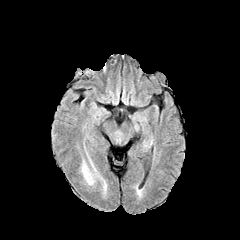
FLAIR MR.
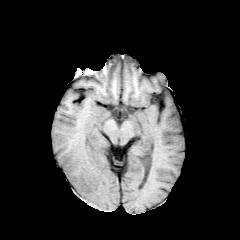
T1-weighted MRI.
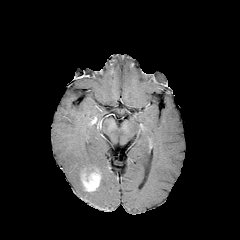
Same slice, post-contrast T1-weighted magnetic resonance.
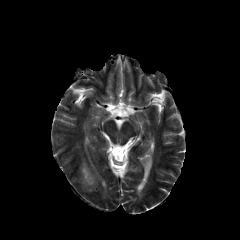
T2-weighted MRI of the same slice.
240x240 px, Head
{"edema": ["81,160,90,177"], "enhancing_tumor": ["82,172,99,191"]}